Field of view 350x350 mm, CT image, Slice index 451, Liver
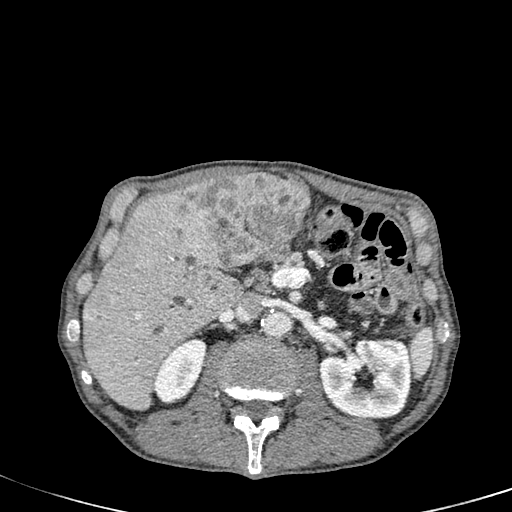
2 kidney regions are located at 154,340,205,401; 320,341,410,417. 3 focal liver lesion regions are located at 203,274,210,283; 182,174,309,272; 186,271,197,281. The liver is located at 82,185,241,410.